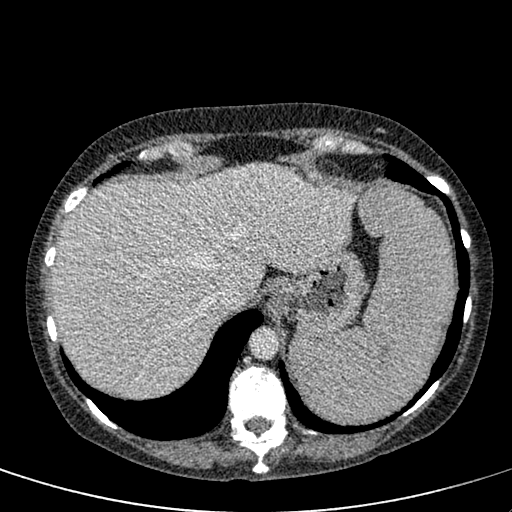 CT. Segmented structures:
* liver: 55 164 359 397